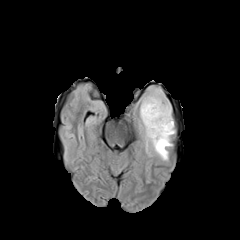
FLAIR MRI.
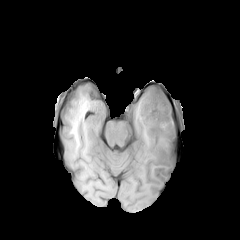
Same slice, T1-weighted magnetic resonance.
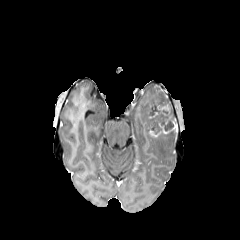
Post-contrast T1-weighted MRI of the same slice.
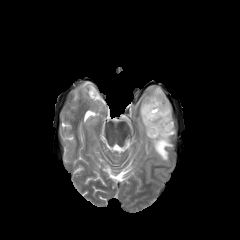
Same slice, T2-weighted MRI.
Brain
The non-enhancing tumor core is bounded by {"x1": 145, "y1": 85, "x2": 175, "y2": 136}. The edema appears at {"x1": 133, "y1": 85, "x2": 175, "y2": 163}.